Image size 240x240
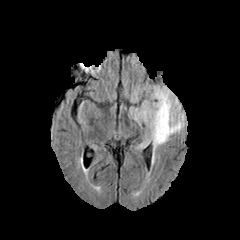
FLAIR MR image.
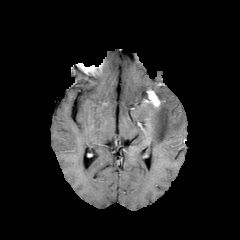
T1-weighted MRI.
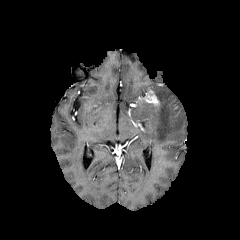
Post-contrast T1-weighted MR.
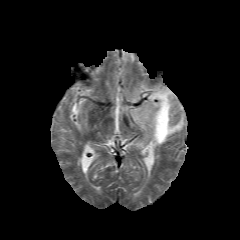
Same slice, T2-weighted magnetic resonance.
The edema appears at <bbox>129, 85, 185, 148</bbox>. The enhancing tumor is located at <bbox>146, 90, 157, 99</bbox>.